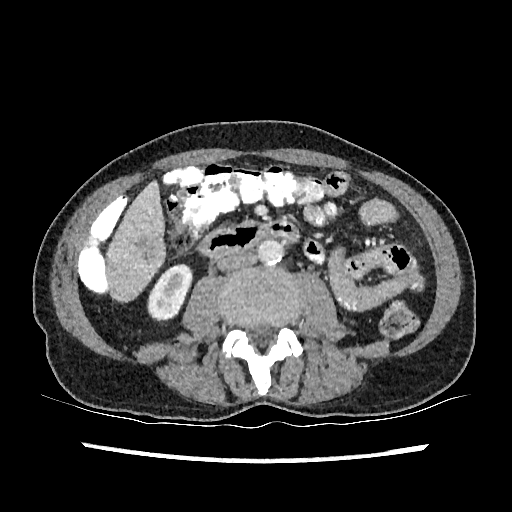

Liver, 512x512 px, Computed tomography

The focal liver lesion is located at (134, 239, 155, 263). The liver is at (106, 181, 164, 301). The kidney is at (149, 265, 191, 318).